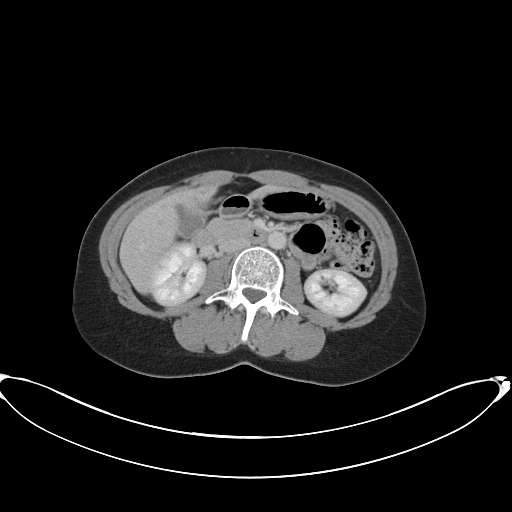

512x512; CT scan slice; Liver
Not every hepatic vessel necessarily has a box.
The liver tumor is at [193,190,207,201].